Field of view 418x418 mm; Computed tomography; Slice index 24; 512x512
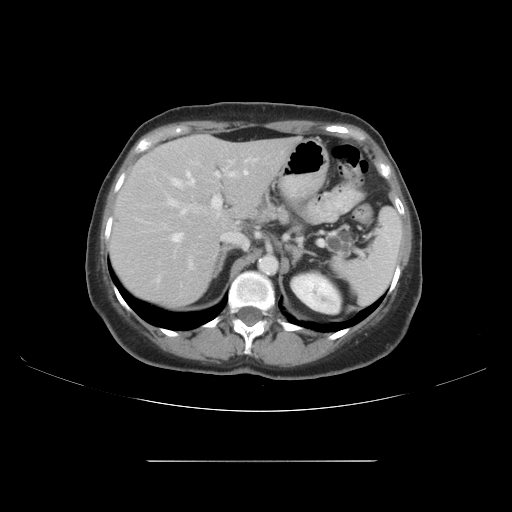

pancreas: box(326, 230, 346, 251); box(337, 240, 353, 255); box(258, 203, 288, 220) | pancreatic tumor: box(328, 232, 352, 253)